Image size 512x512, Abdomen, CT slice, Image width 440 mm
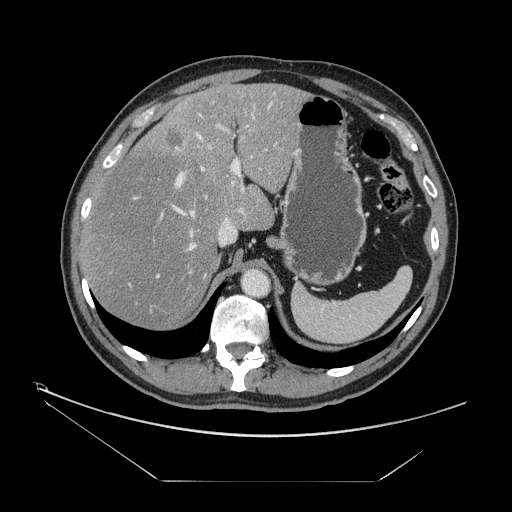
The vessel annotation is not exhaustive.
<segmentation>
  <liver_tumor>[x1=167, y1=133, x2=184, y2=149]</liver_tumor>
  <hepatic_vessel>[x1=231, y1=160, x2=239, y2=175], [x1=197, y1=134, x2=201, y2=139], [x1=217, y1=124, x2=219, y2=126], [x1=176, y1=173, x2=183, y2=186], [x1=241, y1=187, x2=243, y2=190], [x1=190, y1=232, x2=192, y2=234], [x1=208, y1=145, x2=210, y2=147], [x1=201, y1=167, x2=203, y2=170], [x1=190, y1=211, x2=193, y2=215], [x1=175, y1=208, x2=183, y2=212], [x1=225, y1=219, x2=228, y2=222], [x1=189, y1=244, x2=195, y2=248]</hepatic_vessel>
</segmentation>